CT image. 512x512 px.

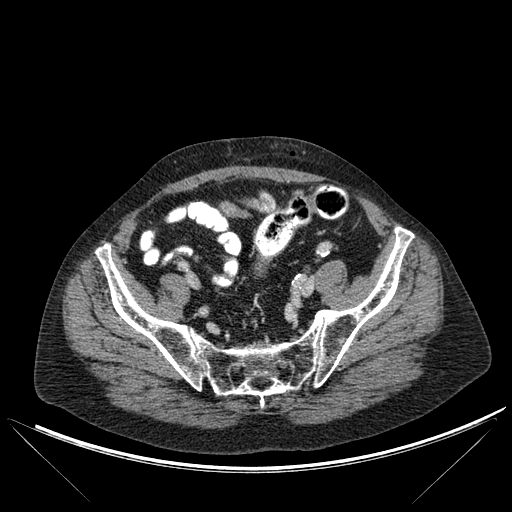 Bone = 95, 227, 413, 406.